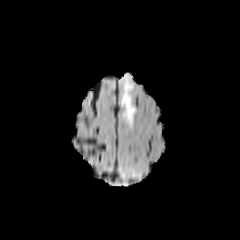
FLAIR MR image.
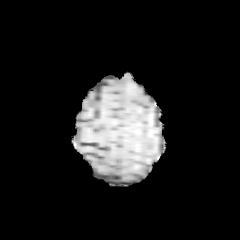
T1-weighted MR.
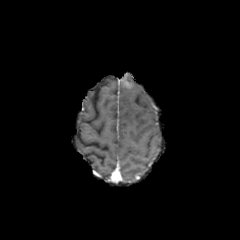
Post-contrast T1-weighted magnetic resonance.
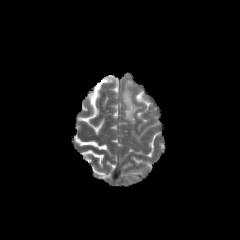
T2-weighted MR image.
The edema is located at 121,86,138,124. The enhancing tumor is bounded by 122,80,133,88.